CT image
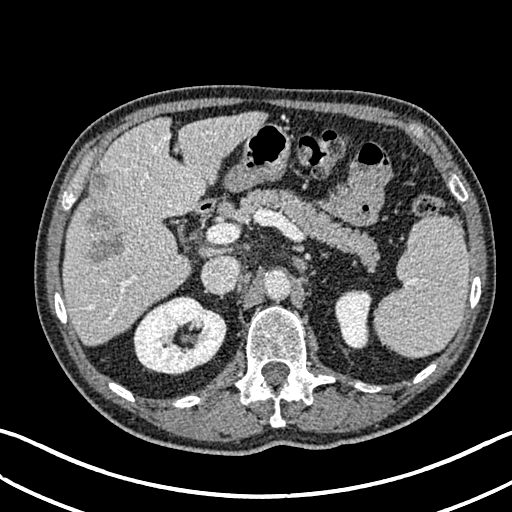
2 hepatic lesion regions are located at (87, 210, 123, 263), (93, 173, 105, 189). 2 kidney regions are bounded by (134, 297, 225, 373), (336, 292, 370, 347). The liver lies within (64, 112, 265, 344).